CT image 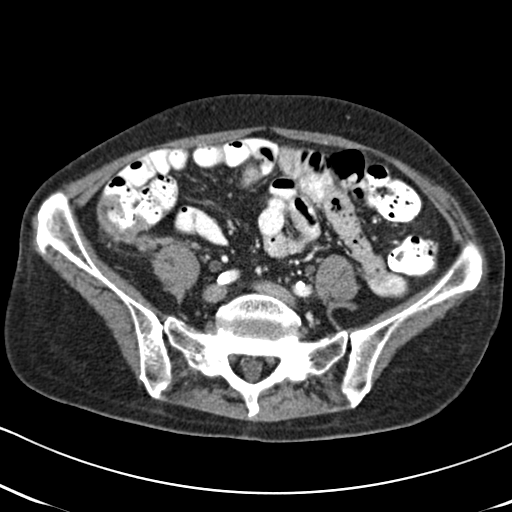 Findings:
- colon tumor: rect(97, 193, 149, 241)